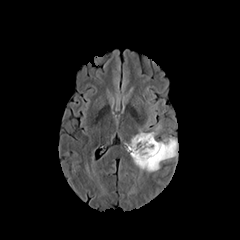
FLAIR MR image.
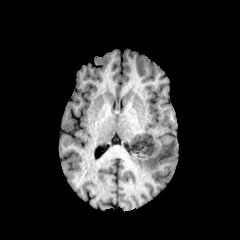
T1-weighted MR image of the same slice.
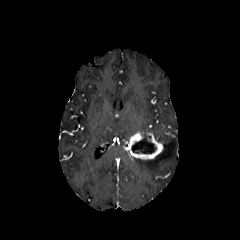
Same slice, post-contrast T1-weighted MRI.
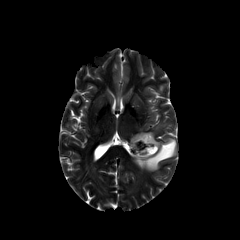
T2-weighted MRI.
Image size 240x240
Non-enhancing tumor core = 131 133 155 154.
Edema = 133 138 176 171.
Enhancing tumor = 127 131 162 160.